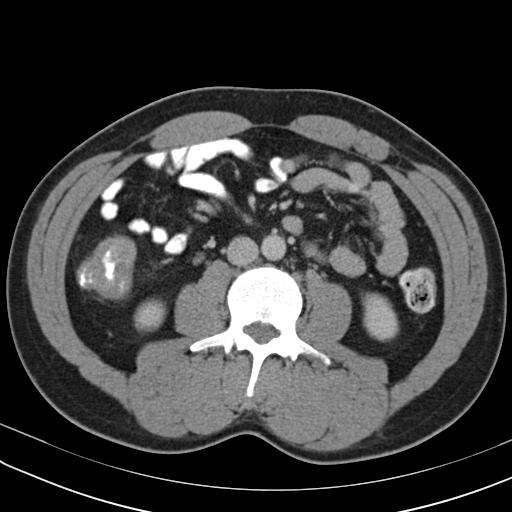

CT scan slice | Image size 512x512

Colon tumor at x1=84 y1=236 x2=136 y2=298.